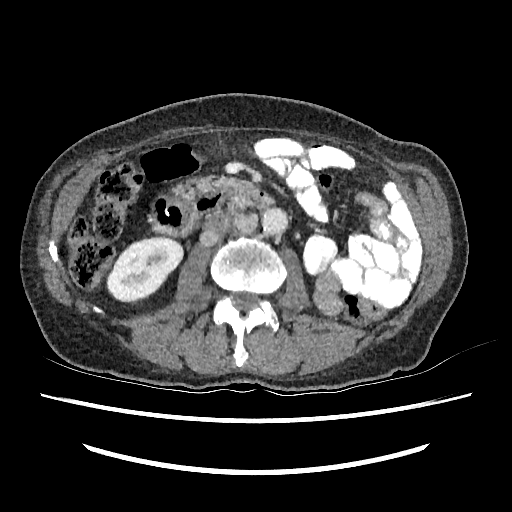

CT slice. Kidney at x1=107 y1=238 x2=182 y2=300.